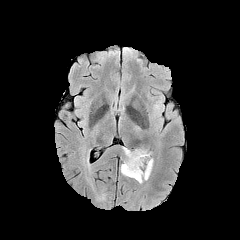
FLAIR MRI.
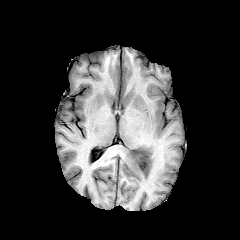
T1-weighted MR image.
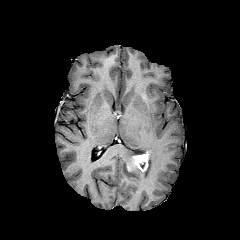
Post-contrast T1-weighted magnetic resonance of the same slice.
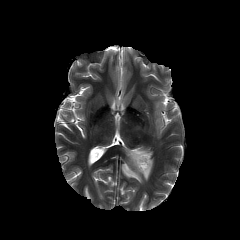
Same slice, T2-weighted MR.
Image size 240x240.
<segmentation>
  <edema><box>120,146,153,183</box></edema>
  <enhancing_tumor><box>132,152,149,170</box></enhancing_tumor>
</segmentation>